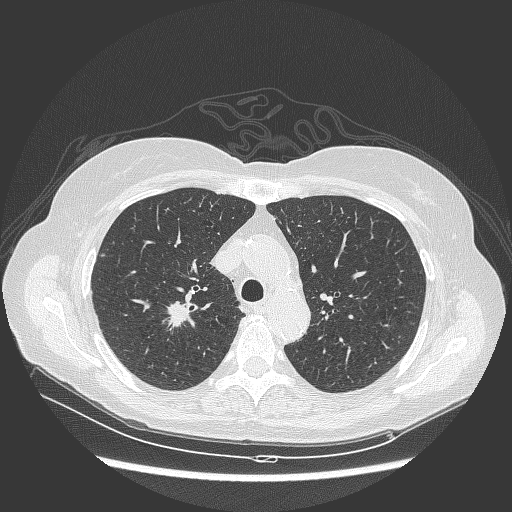 Chest | Computed tomography | 512x512
Findings:
* lung tumor: x1=165, y1=301, x2=190, y2=335